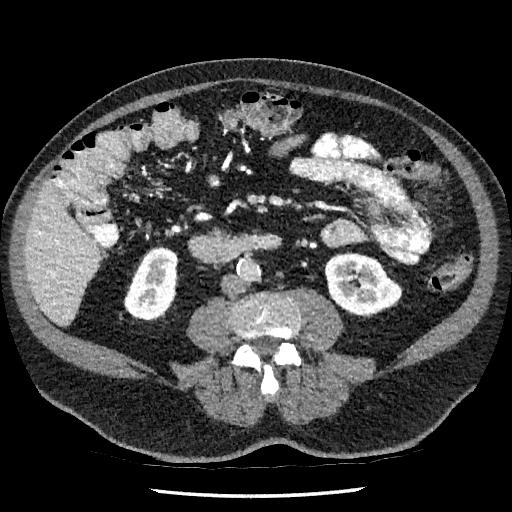
Computed tomography, 512x512

liver: rect(25, 183, 99, 325) | kidney: rect(125, 250, 176, 319); rect(326, 254, 400, 314)